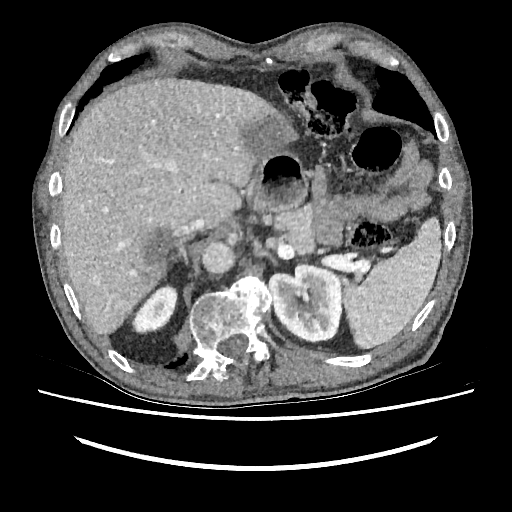

CT slice
kidney:
  - region(134, 287, 176, 330)
  - region(269, 265, 341, 341)
liver:
  - region(62, 78, 298, 333)
focal_liver_lesion:
  - region(140, 228, 172, 285)
  - region(240, 116, 289, 155)